Slice 622/917, CT
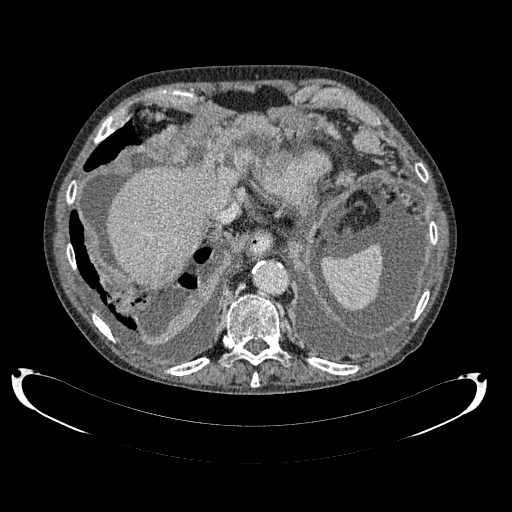
Liver: [x1=107, y1=163, x2=237, y2=285].
Hepatic lesion: [x1=144, y1=201, x2=154, y2=214].